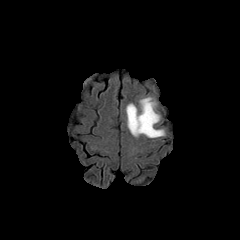
FLAIR magnetic resonance.
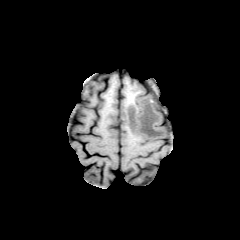
Same slice, T1-weighted magnetic resonance.
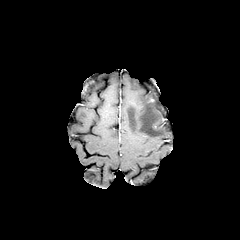
Post-contrast T1-weighted MRI.
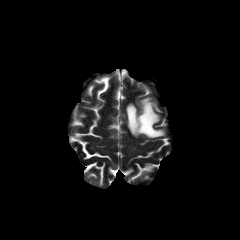
Same slice, T2-weighted magnetic resonance.
Brain
The edema is located at x1=126, y1=97, x2=165, y2=137.